FLAIR magnetic resonance.
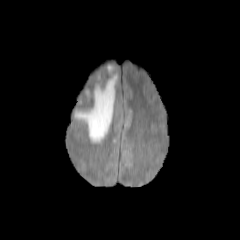
T1-weighted MR.
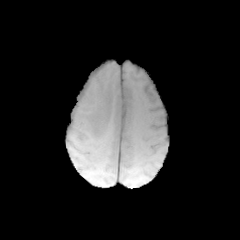
Post-contrast T1-weighted MR.
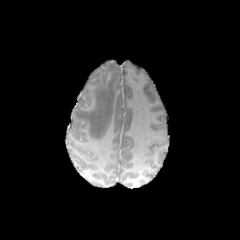
T2-weighted MR image.
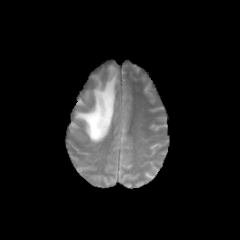
<segmentation>
  <edema>(75, 73, 117, 143)</edema>
</segmentation>